Slice index 449, 512x512, CT image, Thorax
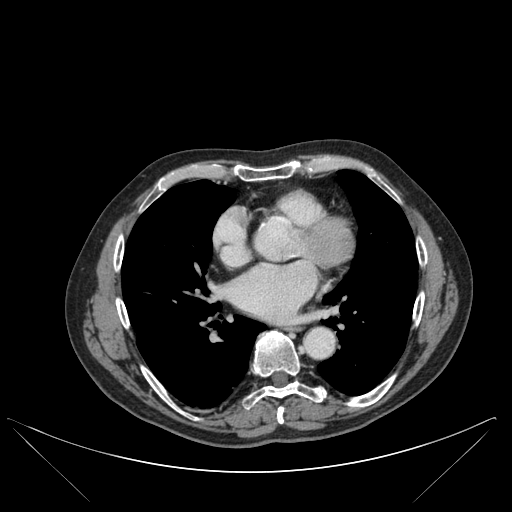 Lung = bbox(317, 170, 417, 395); bbox(121, 180, 265, 406).
Bone = bbox(230, 162, 305, 180); bbox(413, 292, 424, 325); bbox(347, 375, 394, 406); bbox(116, 298, 129, 327); bbox(141, 366, 185, 414); bbox(245, 381, 326, 408); bbox(277, 407, 283, 423); bbox(113, 235, 123, 270); bbox(416, 238, 427, 264); bbox(254, 331, 299, 376).